Slice 94 of 155
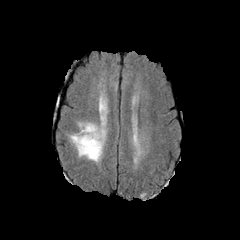
FLAIR MR image.
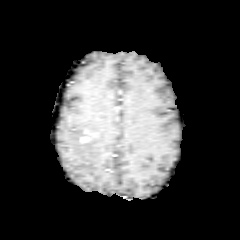
T1-weighted MR of the same slice.
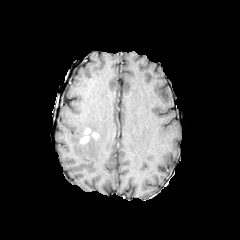
Post-contrast T1-weighted MR image.
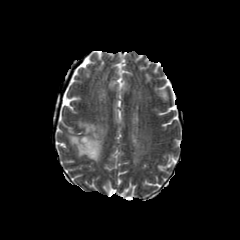
Same slice, T2-weighted magnetic resonance.
edema: 70, 129, 105, 161; 84, 123, 97, 134 | enhancing tumor: 79, 127, 95, 145